Slice index 30. CT slice. 512x512.
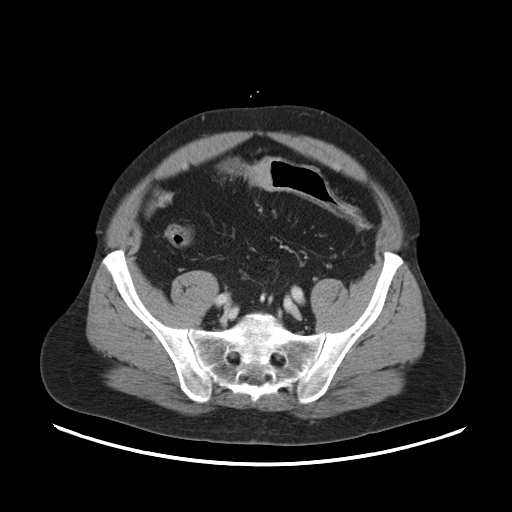 Colon tumor: <bbox>249, 157, 273, 191</bbox>.